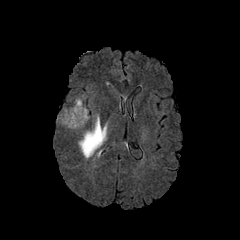
FLAIR MRI.
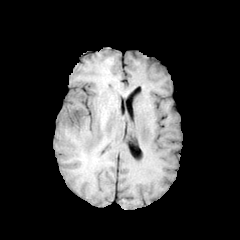
T1-weighted MR of the same slice.
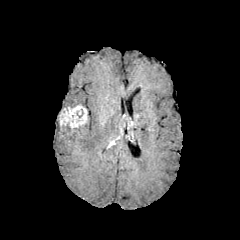
Post-contrast T1-weighted MR.
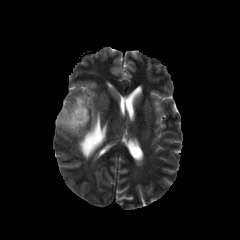
Same slice, T2-weighted MR image.
* enhancing tumor: region(58, 106, 87, 127)
* edema: region(78, 114, 108, 159); region(73, 96, 82, 107)